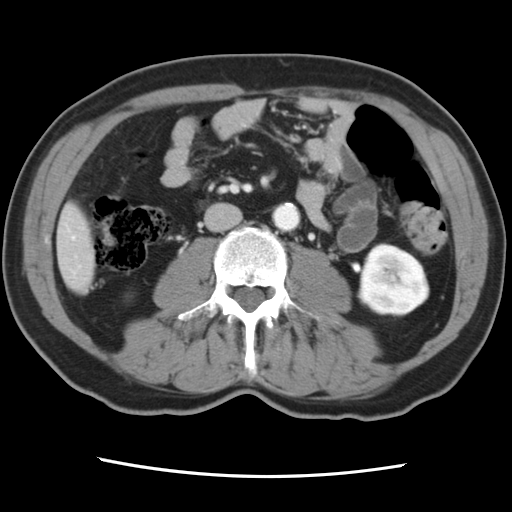
CT image. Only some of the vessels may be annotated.
Hepatic vessel: bounding box left=72, top=236, right=74, bottom=239.